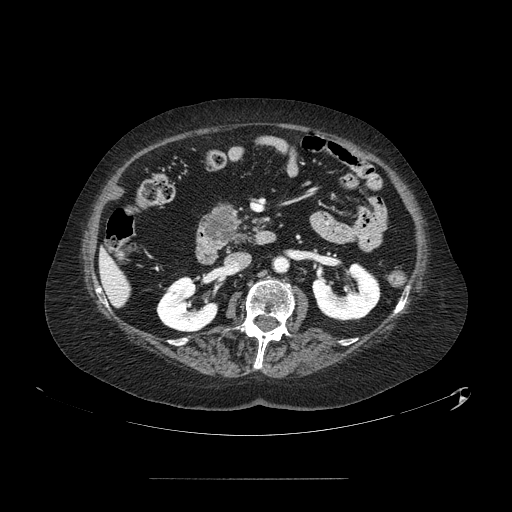 512x512 px | CT image
<segmentation>
  <pancreatic_tumor>203,207,235,242</pancreatic_tumor>
  <pancreas>203,210,239,245; 208,205,228,219</pancreas>
</segmentation>